Slice 42 of 155, Head
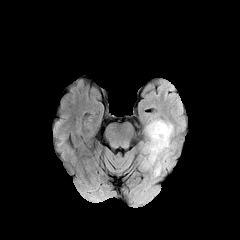
FLAIR MRI.
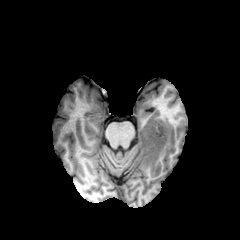
T1-weighted MR image.
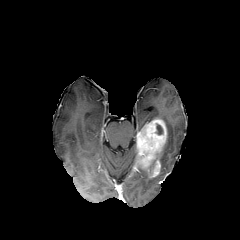
Post-contrast T1-weighted magnetic resonance.
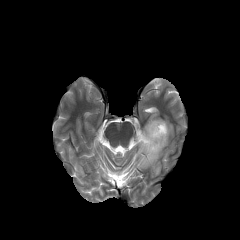
T2-weighted MR image.
Enhancing tumor at rect(151, 160, 160, 178); rect(137, 119, 167, 167).
Edema at rect(156, 123, 172, 161).
Non-enhancing tumor core at rect(156, 124, 162, 134).